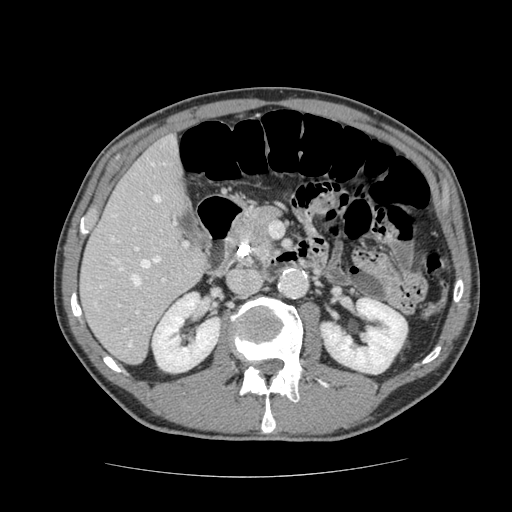
Computed tomography. Image size 512x512.

Pancreatic tumor — bbox(244, 208, 272, 237).
Pancreas — bbox(226, 205, 284, 269).